Computed tomography; Slice 95 of 131; Abdomen; Field of view 403x403 mm
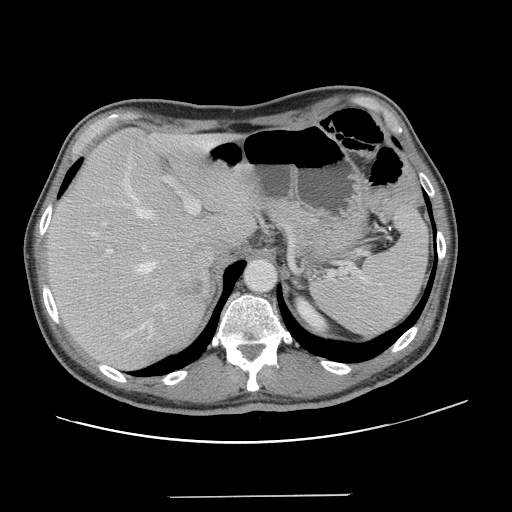 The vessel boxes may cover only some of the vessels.
liver_tumor:
  - <bbox>175, 279, 206, 297</bbox>
hepatic_vessel:
  - <bbox>105, 248, 111, 255</bbox>
  - <bbox>147, 325, 151, 338</bbox>
  - <bbox>163, 177, 170, 181</bbox>
  - <bbox>143, 246, 146, 250</bbox>
  - <bbox>123, 324, 144, 339</bbox>
  - <bbox>185, 201, 199, 214</bbox>
  - <bbox>91, 233, 97, 235</bbox>
  - <bbox>158, 304, 163, 306</bbox>
  - <bbox>137, 262, 154, 273</bbox>
  - <bbox>123, 166, 137, 201</bbox>
  - <bbox>102, 222, 105, 225</bbox>
  - <bbox>150, 319, 152, 321</bbox>
  - <bbox>136, 207, 151, 217</bbox>
  - <bbox>152, 307, 154, 309</bbox>
  - <bbox>176, 190, 179, 192</bbox>